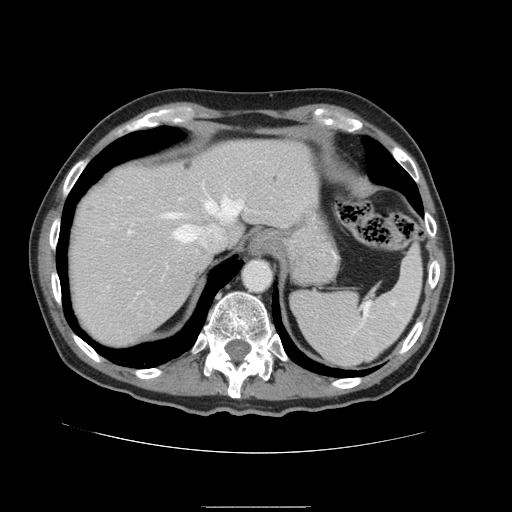

CT image. 512x512. Abdomen. Spleen at 290 247 422 366.